Brain, 240x240 px, Field of view 240x240 mm
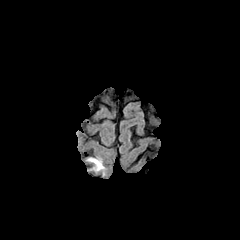
FLAIR MRI.
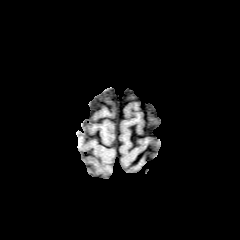
T1-weighted MR.
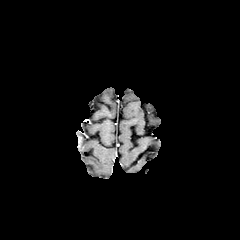
Post-contrast T1-weighted MR image of the same slice.
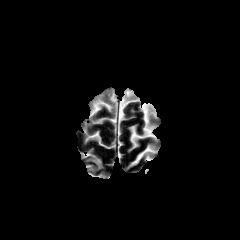
Same slice, T2-weighted MR.
The edema is at 87 157 105 175.